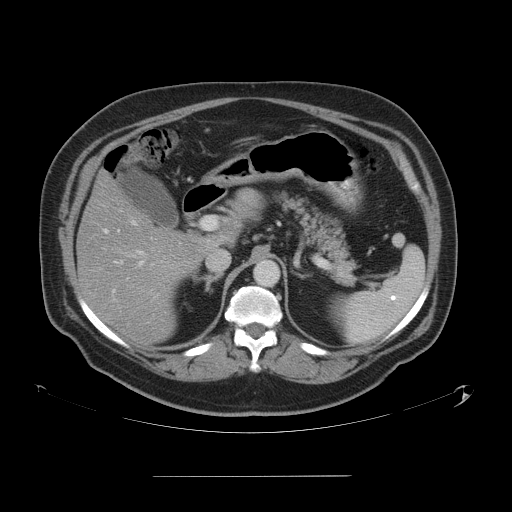 CT image

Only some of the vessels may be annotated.
hepatic vessel: (x1=104, y1=229, x2=107, y2=232), (x1=115, y1=260, x2=122, y2=263), (x1=112, y1=290, x2=114, y2=293), (x1=134, y1=254, x2=135, y2=256), (x1=138, y1=251, x2=143, y2=254), (x1=139, y1=261, x2=143, y2=264)